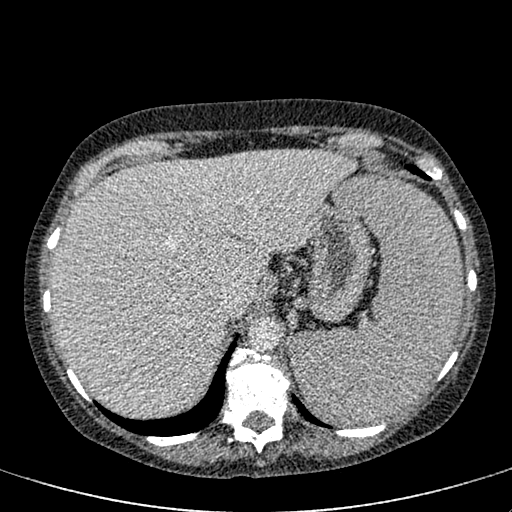
CT image
Segmented structures:
- liver: x1=53, y1=151, x2=357, y2=415